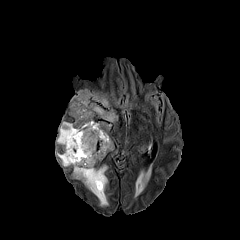
FLAIR MR.
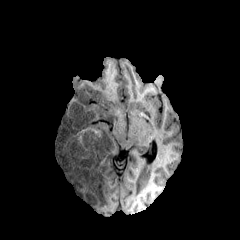
T1-weighted magnetic resonance of the same slice.
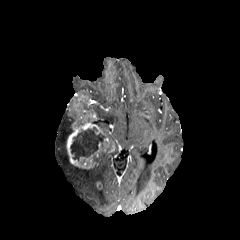
Same slice, post-contrast T1-weighted MR.
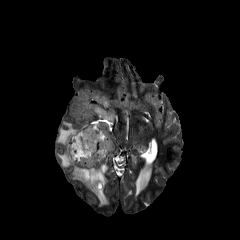
T2-weighted magnetic resonance.
Head.
Segmented structures:
• enhancing tumor: [65,94,115,169]
• edema: [90,103,118,124], [81,88,98,101], [55,118,72,167], [96,121,112,128], [71,164,109,206]
• non-enhancing tumor core: [62,110,74,133], [70,127,104,159]